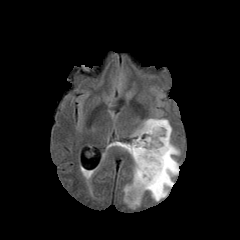
FLAIR MR.
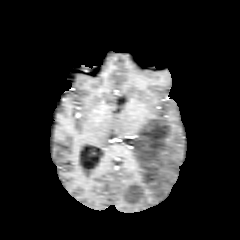
T1-weighted MR image.
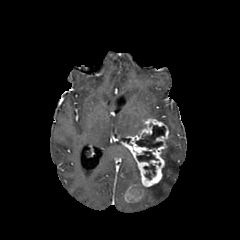
Same slice, post-contrast T1-weighted MR image.
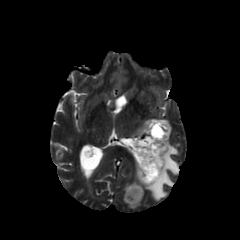
T2-weighted MRI.
240x240. Head.
• non-enhancing tumor core: <box>144,165,155,175</box>, <box>137,151,154,161</box>, <box>136,126,165,148</box>
• edema: <box>133,160,139,182</box>, <box>107,142,130,153</box>, <box>128,202,141,209</box>, <box>144,138,180,201</box>, <box>156,119,171,135</box>
• enhancing tumor: <box>120,119,169,203</box>